CT scan slice 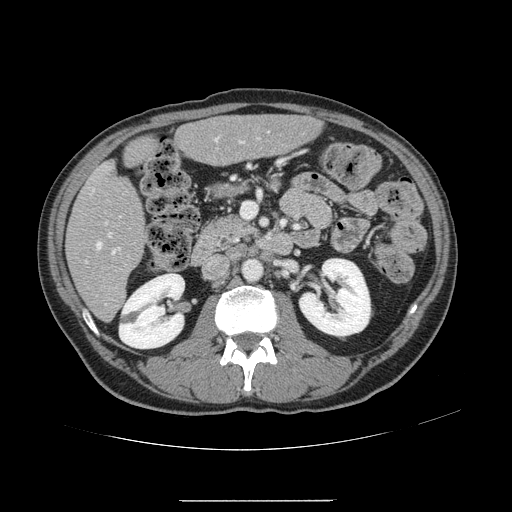

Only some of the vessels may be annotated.
6 hepatic vessel regions are located at 239,142,243,142; 91,189,94,192; 215,137,219,140; 108,233,111,235; 112,247,119,253; 96,242,101,249.